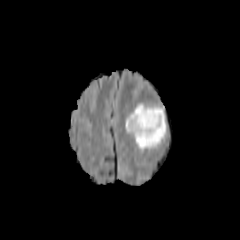
FLAIR MR image.
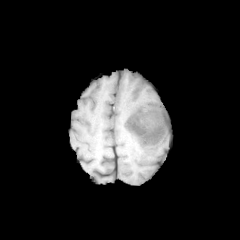
Same slice, T1-weighted MRI.
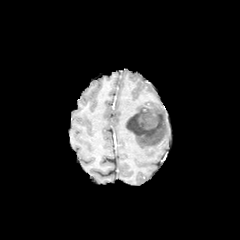
Post-contrast T1-weighted magnetic resonance.
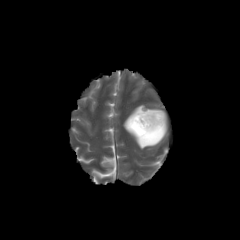
T2-weighted MR.
Brain.
* non-enhancing tumor core: (127, 111, 160, 136)
* edema: (125, 104, 169, 149)